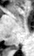

Image size 34x56; MR
Posterior hippocampus = 12:46:18:49.